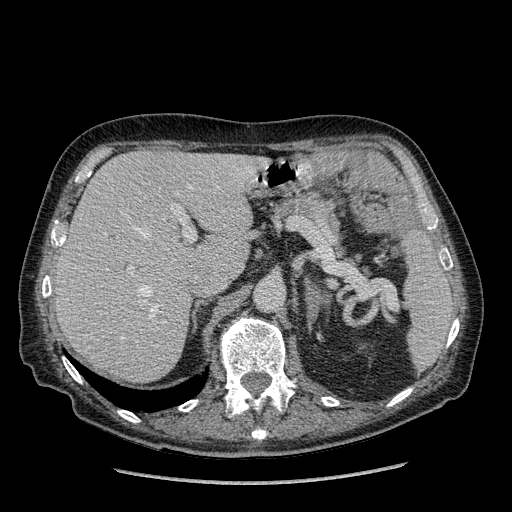
Abdomen; CT slice

Liver at [x1=56, y1=151, x2=265, y2=382].